Slice index 458; CT scan slice
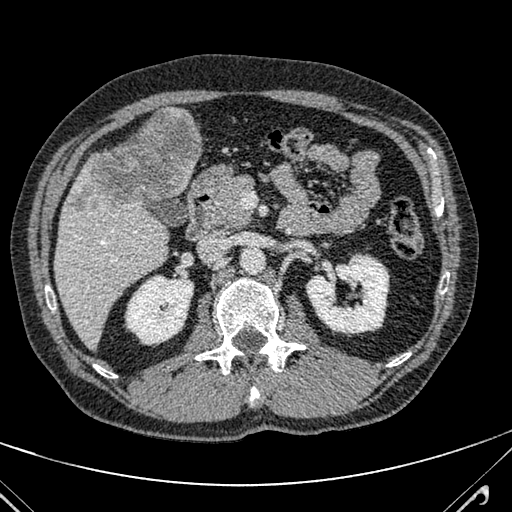 Findings:
• liver: (54,158,167,347), (173,161,195,194)
• hepatic lesion: (71,109,197,208)